512x512 px. Liver. CT slice.

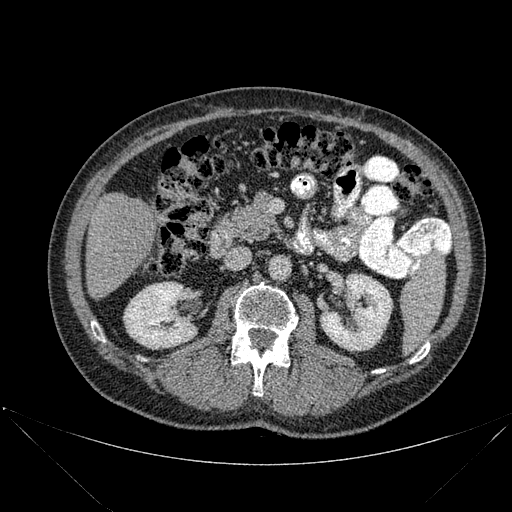

The liver lies within rect(86, 193, 153, 297). 3 bone regions appear at rect(410, 342, 429, 363); rect(91, 321, 104, 341); rect(231, 282, 297, 395). 2 kidney regions are located at rect(124, 282, 196, 348); rect(320, 274, 392, 350).